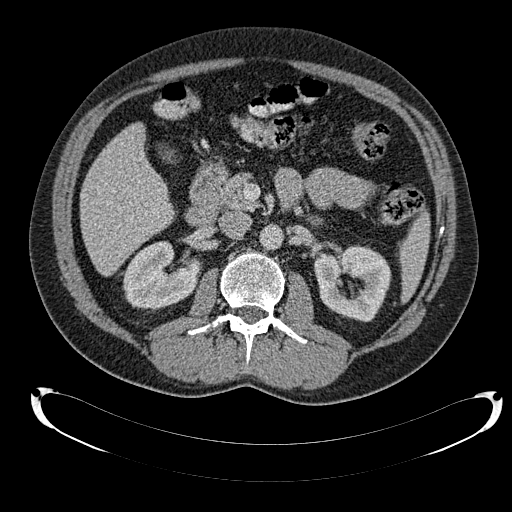
CT, Abdomen
Liver: bounding box (80,123,173,274).
Kidney: bounding box (124,242,198,308), (315,247,390,321).